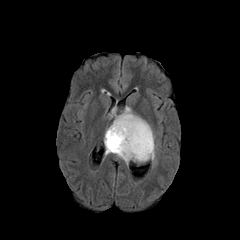
FLAIR magnetic resonance.
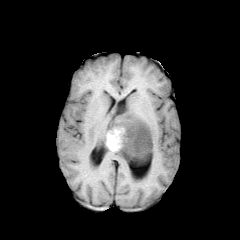
T1-weighted MR.
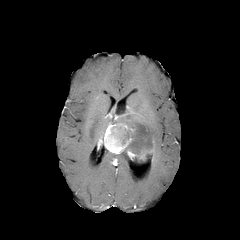
Post-contrast T1-weighted MRI of the same slice.
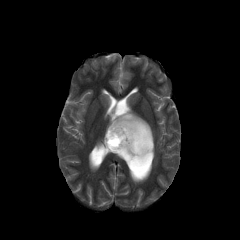
T2-weighted MR of the same slice.
Non-enhancing tumor core — l=118, t=150, r=152, b=164; l=126, t=121, r=152, b=154.
Enhancing tumor — l=126, t=149, r=153, b=159; l=104, t=115, r=142, b=154.
Edema — l=103, t=149, r=129, b=167; l=106, t=99, r=157, b=165.